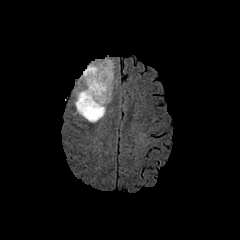
FLAIR MRI.
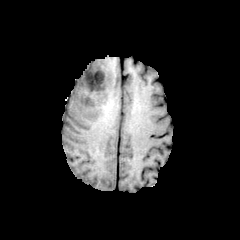
T1-weighted magnetic resonance.
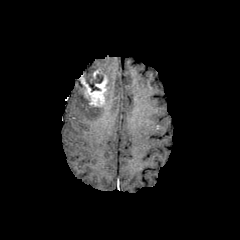
Post-contrast T1-weighted MRI.
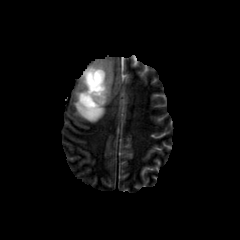
Same slice, T2-weighted magnetic resonance.
240x240
2 non-enhancing tumor core regions are located at [87, 76, 99, 90], [94, 74, 102, 82]. The edema is located at [74, 60, 113, 123]. The enhancing tumor is located at [80, 68, 108, 108].